Abdomen. Slice 474/683. CT slice. 512x512 px.
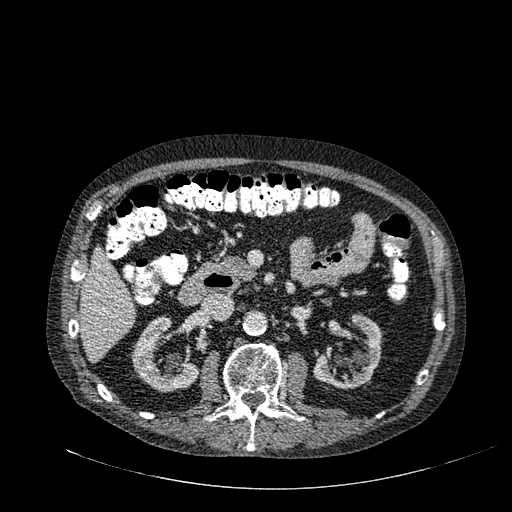

Annotated regions:
* kidney: [313, 314, 381, 389], [132, 315, 198, 392], [329, 320, 355, 339]
* liver: [82, 248, 135, 361]